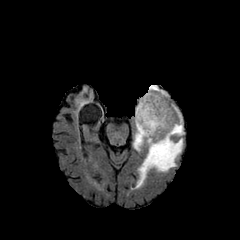
FLAIR MRI.
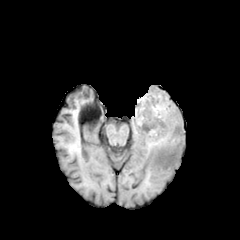
Same slice, T1-weighted magnetic resonance.
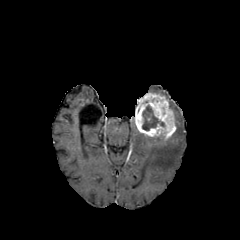
Post-contrast T1-weighted MRI.
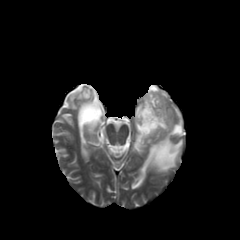
Same slice, T2-weighted MRI.
Brain
Non-enhancing tumor core = <box>142,105,158,130</box>.
Edema = <box>133,103,184,188</box>, <box>148,85,167,96</box>.
Enhancing tumor = <box>134,91,176,139</box>.